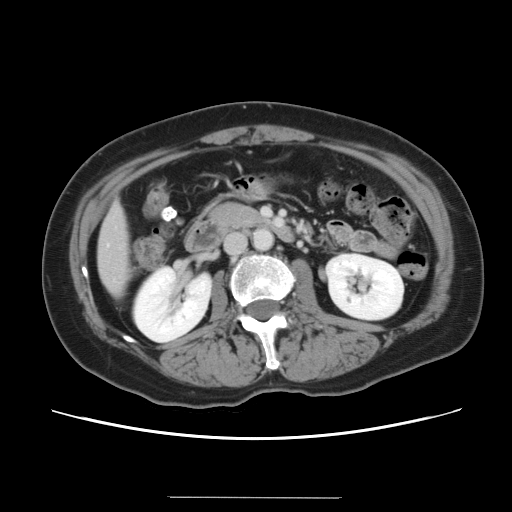 CT scan slice

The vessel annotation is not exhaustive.
2 hepatic vessel regions are located at x1=107 y1=245 x2=108 y2=246, x1=113 y1=280 x2=116 y2=282.